240x240 | Head
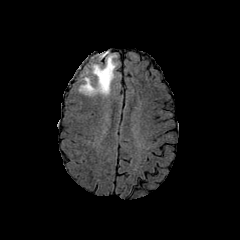
FLAIR MRI.
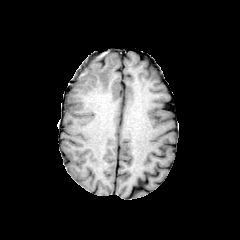
T1-weighted magnetic resonance.
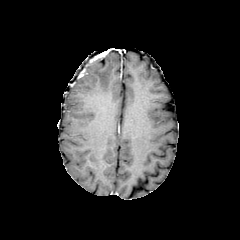
Post-contrast T1-weighted MRI.
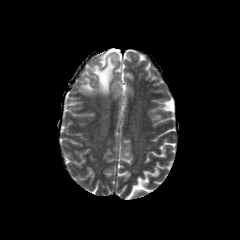
T2-weighted MR of the same slice.
Edema = <box>79,52,117,95</box>.
Non-enhancing tumor core = <box>89,56,105,65</box>.